Brain; 240x240 px
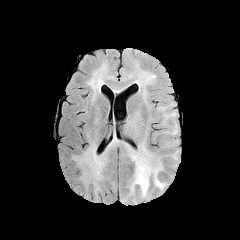
FLAIR MR image.
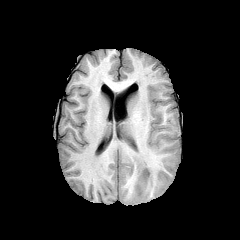
T1-weighted MR.
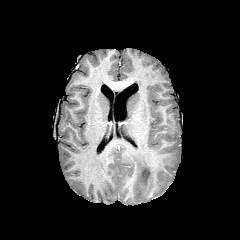
Post-contrast T1-weighted MR image.
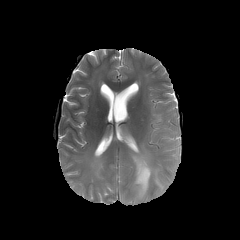
Same slice, T2-weighted magnetic resonance.
Edema at bbox=[128, 148, 166, 199]; bbox=[78, 144, 104, 182].
Non-enhancing tumor core at bbox=[140, 168, 149, 182].